CT slice. Slice 80/134.

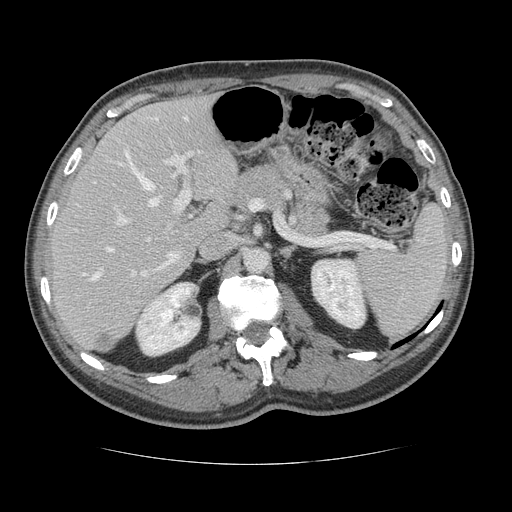
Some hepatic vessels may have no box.
The liver tumor is located at 96, 333, 115, 349. The most prominent 15 hepatic vessel regions (of 18) are bounded by 158, 252, 178, 268; 106, 247, 113, 251; 141, 270, 148, 276; 118, 162, 122, 164; 92, 268, 102, 279; 124, 149, 153, 189; 174, 188, 189, 210; 149, 195, 160, 205; 114, 205, 127, 225; 131, 270, 135, 274; 152, 117, 158, 120; 147, 237, 150, 240; 184, 116, 187, 119; 164, 152, 191, 172; 172, 173, 175, 175.